Pelvis. Field of view 200 mm wide, 3.60 mm slice spacing. 320x320 px.
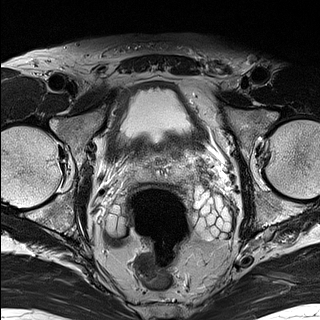
T2-weighted MR image.
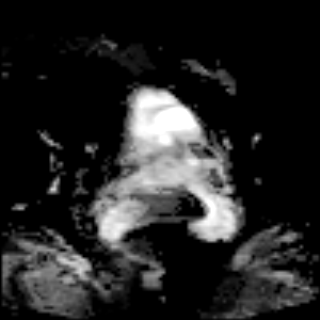
Same slice, ADC magnetic resonance.
Prostate transition zone = x1=136, y1=144, x2=189, y2=181.